CT image; Slice 621 of 671 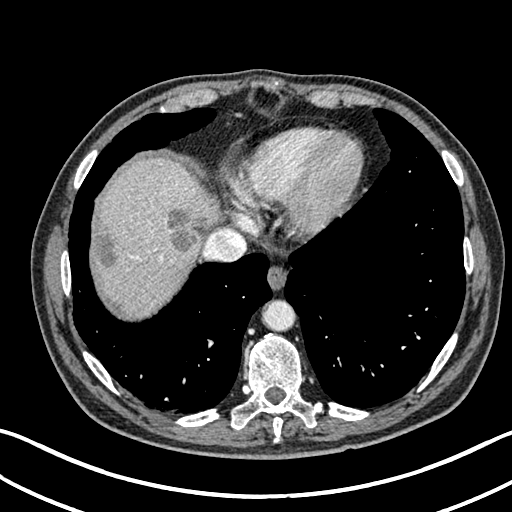

The liver appears at x1=94 y1=158 x2=218 y2=314. 3 hepatic lesion regions appear at x1=193 y1=216 x2=205 y2=236, x1=167 y1=209 x2=195 y2=250, x1=96 y1=236 x2=116 y2=266.